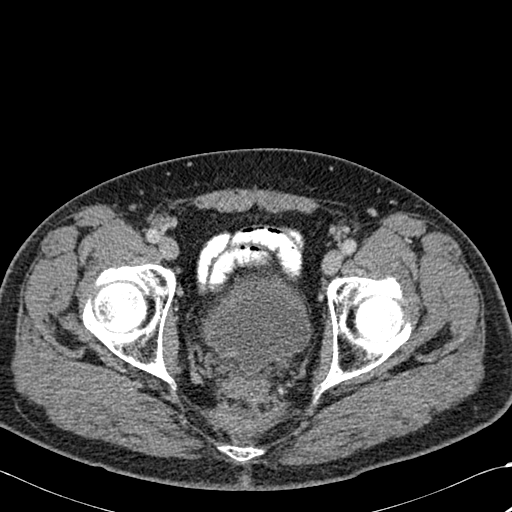

Computed tomography.
Bone — 83, 264, 175, 382; 321, 277, 410, 390; 220, 446, 261, 460.